CT.

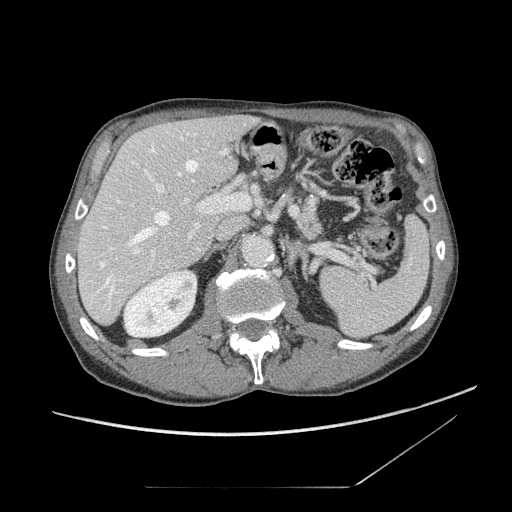

Pancreas: [299,207,321,238].